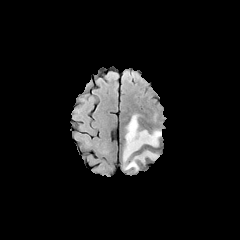
FLAIR MRI.
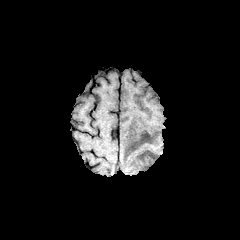
T1-weighted MRI.
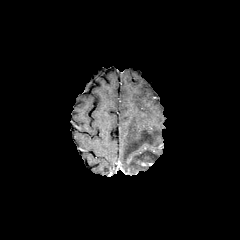
Post-contrast T1-weighted MR image of the same slice.
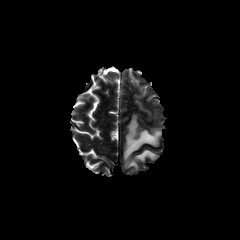
Same slice, T2-weighted MRI.
Brain
{
  "edema": [
    "[125, 150, 158, 169]",
    "[124, 115, 161, 160]"
  ]
}